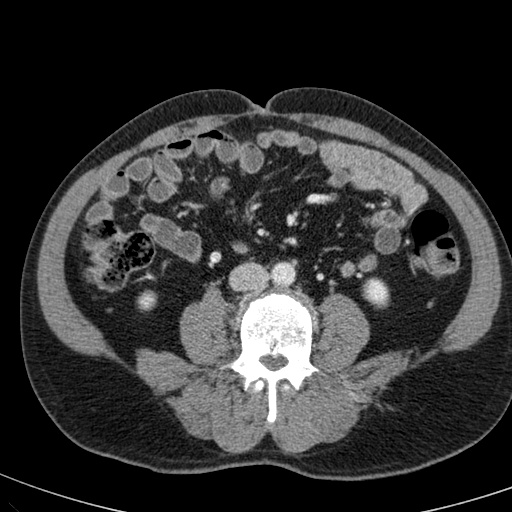
Image size 512x512; Abdomen; CT image
The kidney is located at 368 281 385 300.